FLAIR magnetic resonance.
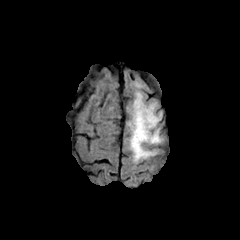
T1-weighted magnetic resonance.
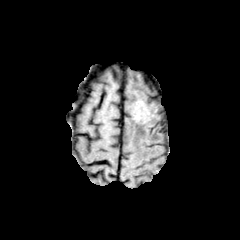
Post-contrast T1-weighted MRI.
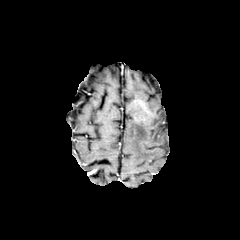
T2-weighted magnetic resonance.
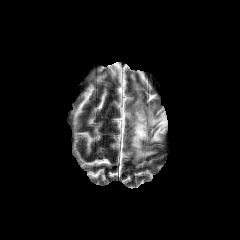
Segmented structures:
- non-enhancing tumor core: 132:100:155:124
- edema: 127:90:163:162